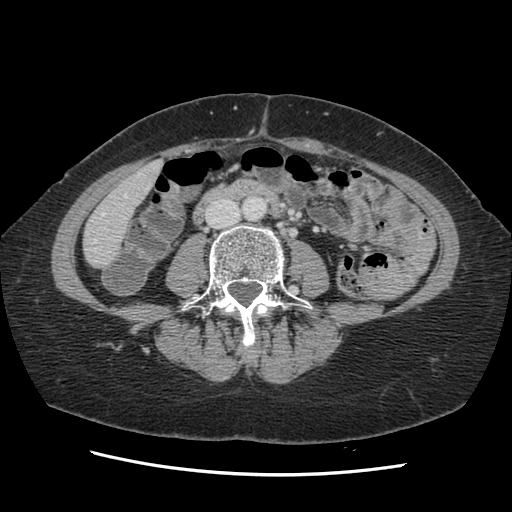
CT | Abdomen
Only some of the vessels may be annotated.
3 hepatic vessel regions are bounded by l=101, t=213, r=104, b=215; l=93, t=248, r=95, b=251; l=94, t=240, r=96, b=242.